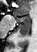
37x52; MR

anterior_hippocampus:
  - bbox=[16, 15, 30, 21]
posterior_hippocampus:
  - bbox=[17, 22, 30, 37]